Brain
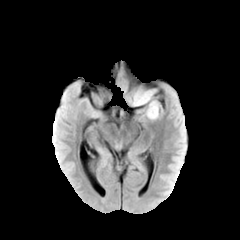
FLAIR MR.
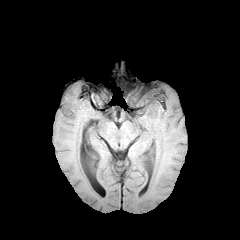
T1-weighted MRI.
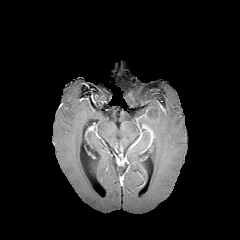
Same slice, post-contrast T1-weighted MR image.
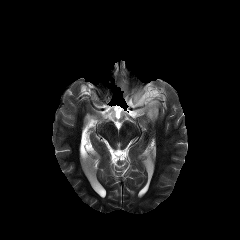
T2-weighted magnetic resonance.
Edema: bbox(134, 88, 160, 119).
Non-enhancing tumor core: bbox(128, 90, 153, 105).